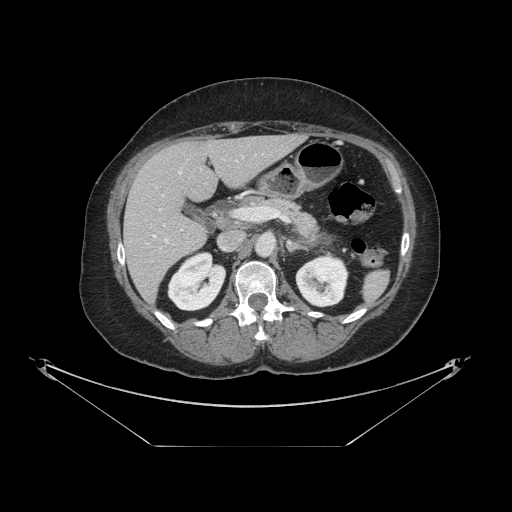 CT slice. Abdomen.
Findings:
* pancreas: (left=263, top=198, right=319, bottom=245)